FLAIR MR image.
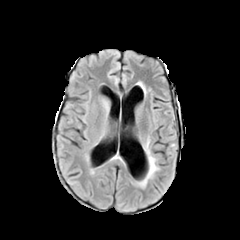
T1-weighted magnetic resonance.
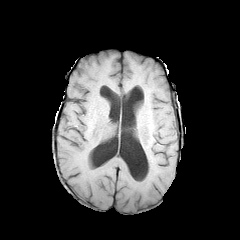
Post-contrast T1-weighted magnetic resonance.
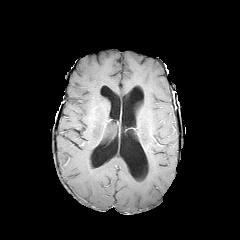
T2-weighted MRI.
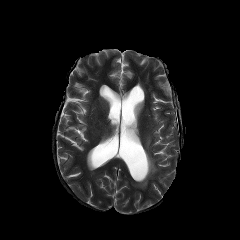
Head
The edema is located at {"x1": 137, "y1": 136, "x2": 159, "y2": 188}.